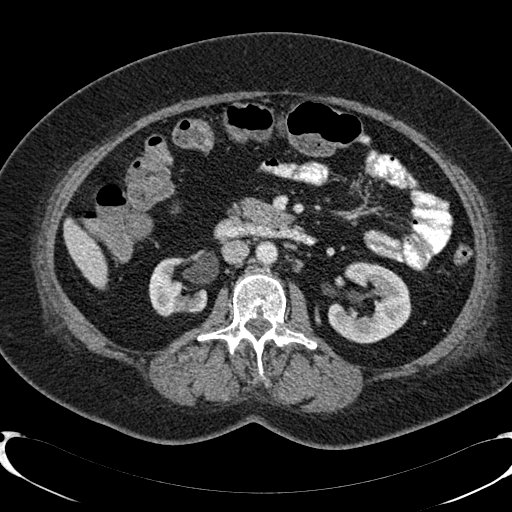

CT
The liver appears at bbox(64, 221, 106, 285). 2 kidney regions appear at bbox(328, 263, 409, 342); bbox(148, 259, 208, 315).